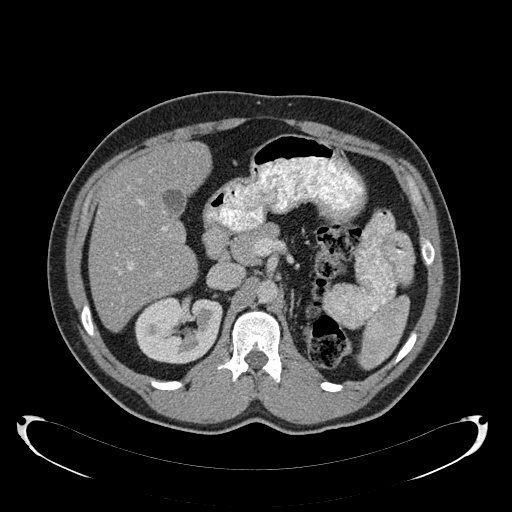 512x512 px, Computed tomography
Liver = bbox=[89, 143, 209, 330].
Kidney = bbox=[135, 298, 221, 362].